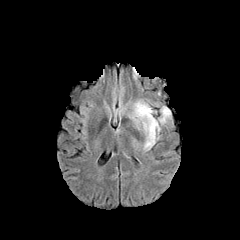
FLAIR MR.
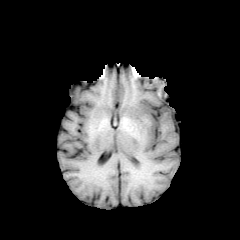
Same slice, T1-weighted MR.
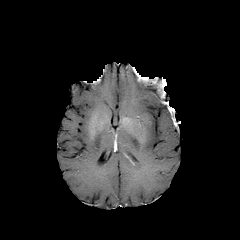
Post-contrast T1-weighted MR image of the same slice.
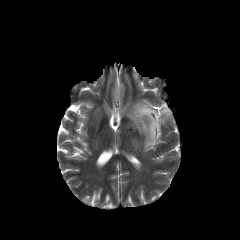
Same slice, T2-weighted magnetic resonance.
Head
Edema: [124, 99, 172, 152].